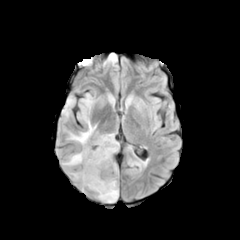
FLAIR MR image.
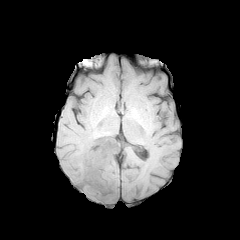
T1-weighted MR image of the same slice.
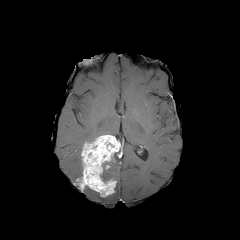
Same slice, post-contrast T1-weighted MR image.
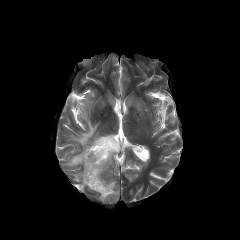
Same slice, T2-weighted MR image.
<segmentation>
  <non-enhancing_tumor_core>{"x1": 100, "y1": 155, "x2": 115, "y2": 181}</non-enhancing_tumor_core>
  <edema>{"x1": 71, "y1": 171, "x2": 81, "y2": 180}, {"x1": 69, "y1": 93, "x2": 97, "y2": 145}, {"x1": 62, "y1": 153, "x2": 81, "y2": 166}, {"x1": 95, "y1": 183, "x2": 118, "y2": 202}, {"x1": 62, "y1": 95, "x2": 75, "y2": 119}, {"x1": 106, "y1": 160, "x2": 118, "y2": 179}</edema>
  <enhancing_tumor>{"x1": 78, "y1": 135, "x2": 119, "y2": 197}</enhancing_tumor>
</segmentation>